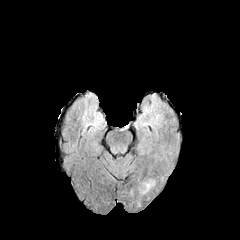
FLAIR MR.
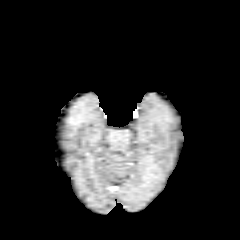
T1-weighted MR.
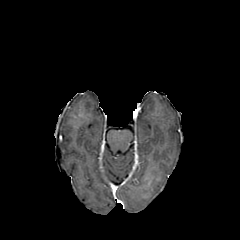
Same slice, post-contrast T1-weighted magnetic resonance.
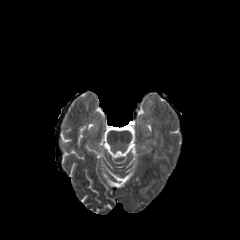
T2-weighted MRI.
Head
edema:
  - left=143, top=179, right=154, bottom=192